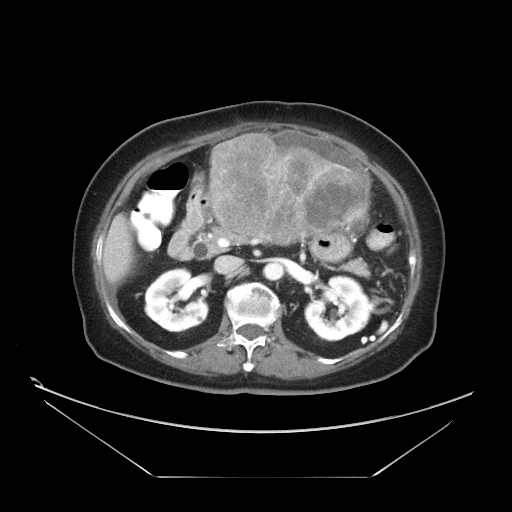
Image size 512x512; CT image; Liver

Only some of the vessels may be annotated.
Liver tumor at left=209, top=133, right=370, bottom=244.